CT. 512x512 px. Slice 75 of 102.

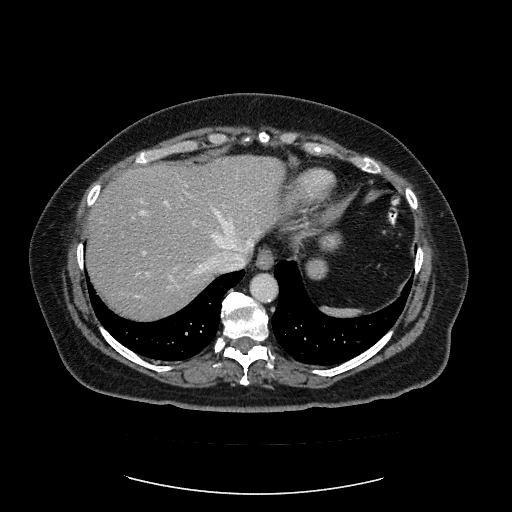
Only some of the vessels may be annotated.
15 hepatic vessel regions are located at (246, 231, 260, 246), (165, 201, 168, 204), (140, 199, 143, 201), (132, 216, 134, 218), (209, 257, 215, 260), (107, 234, 108, 236), (169, 275, 173, 279), (175, 283, 177, 285), (212, 208, 237, 247), (143, 252, 145, 254), (147, 272, 148, 275), (185, 184, 187, 186), (141, 211, 146, 213), (175, 268, 177, 269), (195, 263, 208, 272).